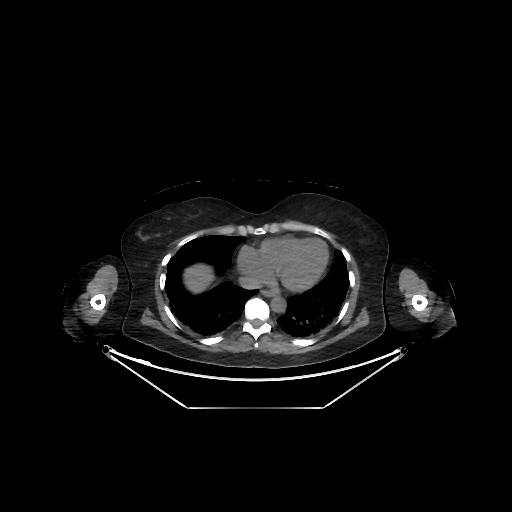

CT

Segmented structures:
* liver: x1=184, y1=265, x2=213, y2=292